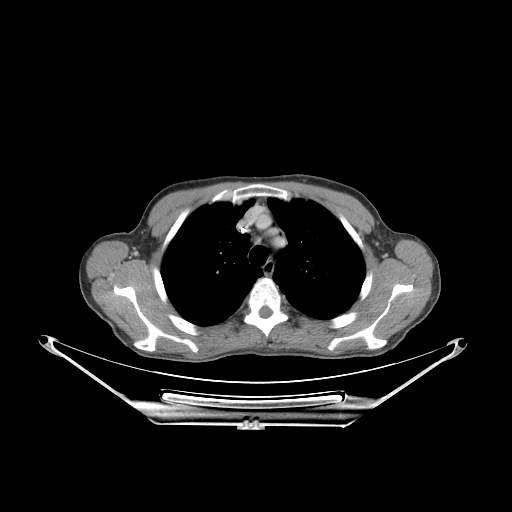

512x512 | CT image
11 bone regions are bounded by left=328, top=284, right=412, bottom=349; left=154, top=269, right=166, bottom=300; left=277, top=189, right=287, bottom=198; left=244, top=278, right=287, bottom=335; left=169, top=212, right=185, bottom=236; left=169, top=315, right=195, bottom=333; left=233, top=184, right=266, bottom=201; left=361, top=277, right=371, bottom=298; left=167, top=336, right=197, bottom=351; left=114, top=286, right=165, bottom=350; left=333, top=313, right=356, bottom=327. 2 lung regions appear at left=161, top=199, right=262, bottom=325; left=268, top=198, right=365, bottom=319.